Image width 240 mm
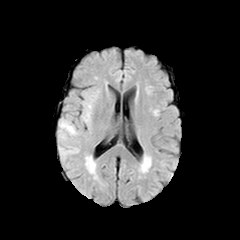
FLAIR MR.
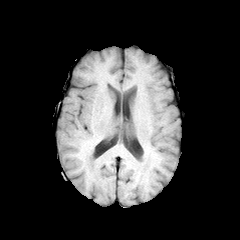
T1-weighted magnetic resonance.
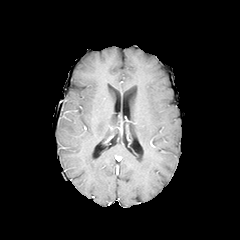
Post-contrast T1-weighted MR.
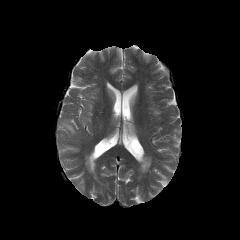
T2-weighted MRI of the same slice.
3 edema regions are located at 58:118:77:140, 58:146:79:156, 83:100:93:124.